Slice 223/407. CT slice. Field of view 358 mm wide, 1.50 mm slice spacing. Liver.
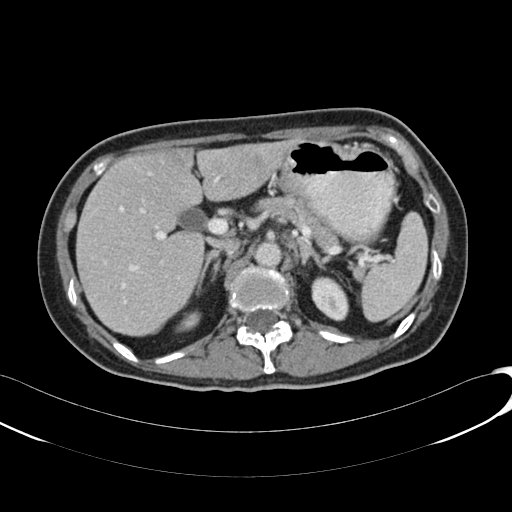 The kidney is at (313,279,346,319). The liver is at (76,140,300,334). 2 liver lesion regions are bounded by (255,154,261,163), (171,153,184,166).